FLAIR magnetic resonance.
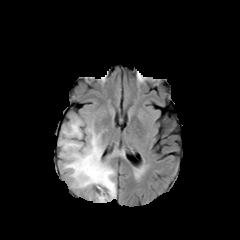
T1-weighted MR.
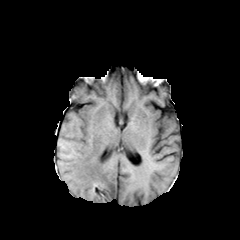
Post-contrast T1-weighted MR image.
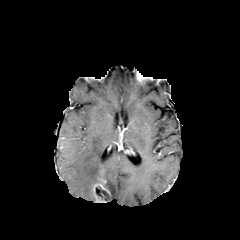
T2-weighted MRI.
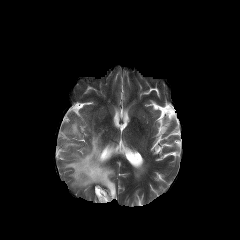
Head
Edema: 59,120,116,200.
Non-enhancing tumor core: 96,190,108,201; 98,169,108,188.